42x51 | MRI | Slice index 12 | Field of view 42x51 mm 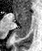 posterior_hippocampus:
  - <bbox>15, 24, 30, 39</bbox>
anterior_hippocampus:
  - <bbox>15, 8, 31, 23</bbox>